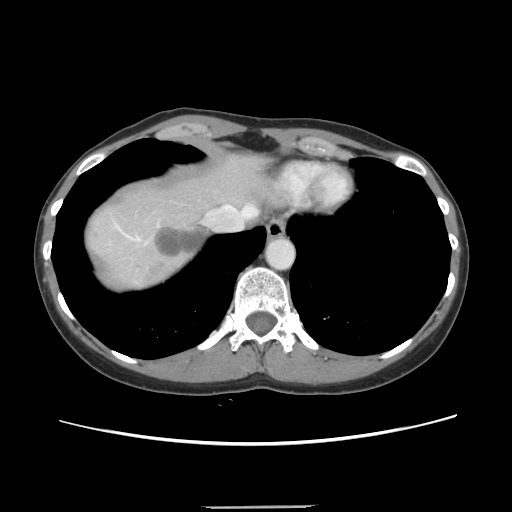 Image size 512x512; CT image
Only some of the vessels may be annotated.
3 hepatic vessel regions are located at <box>222,206,230,207</box>, <box>115,225,126,235</box>, <box>130,236,138,240</box>. The liver tumor is bounded by <box>153,227,207,256</box>.